CT slice
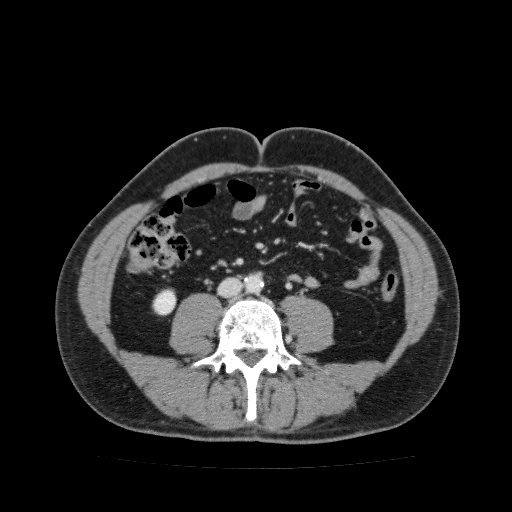
The kidney lies within <box>154,290,175,314</box>.